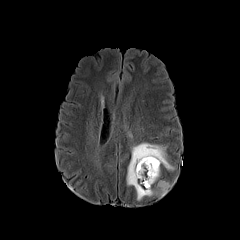
FLAIR MR.
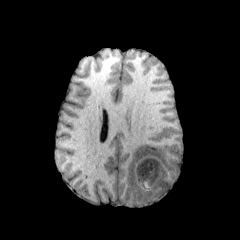
Same slice, T1-weighted MR.
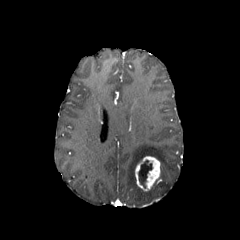
Post-contrast T1-weighted magnetic resonance.
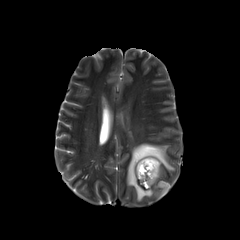
T2-weighted MRI of the same slice.
Annotated regions:
* non-enhancing tumor core: [138,160,151,185]
* edema: [157,181,170,196], [126,142,174,200]
* enhancing tumor: [133,155,160,191]